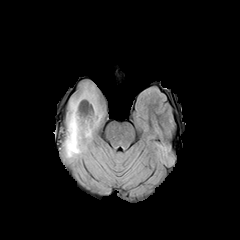
FLAIR magnetic resonance.
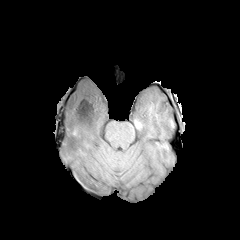
Same slice, T1-weighted MR image.
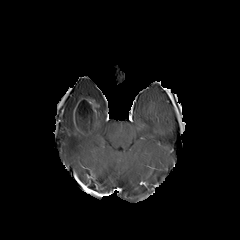
Post-contrast T1-weighted MR of the same slice.
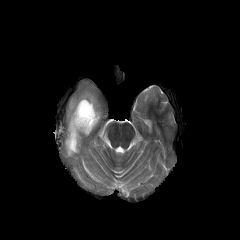
T2-weighted MRI.
240x240 px
The non-enhancing tumor core is bounded by {"x1": 72, "y1": 96, "x2": 99, "y2": 129}. The edema lies within {"x1": 63, "y1": 86, "x2": 101, "y2": 160}. The enhancing tumor appears at {"x1": 85, "y1": 98, "x2": 99, "y2": 112}.